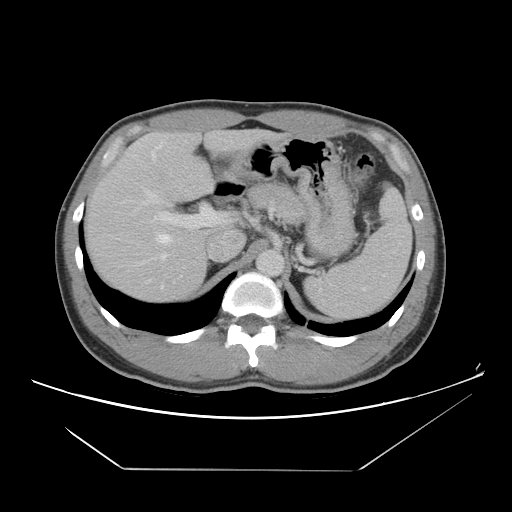 CT image

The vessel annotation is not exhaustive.
- hepatic vessel: [156, 234, 170, 243], [145, 191, 158, 203], [161, 254, 166, 259], [154, 206, 216, 228], [151, 151, 155, 160]